Head. Slice index 93.
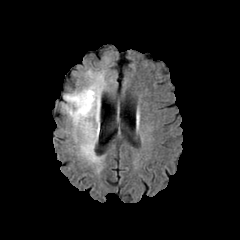
FLAIR MR.
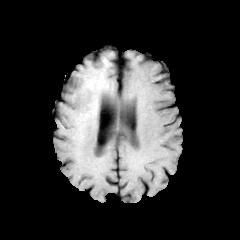
T1-weighted magnetic resonance of the same slice.
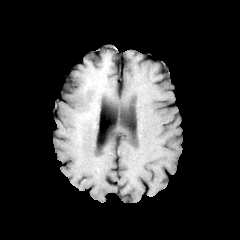
Post-contrast T1-weighted MRI.
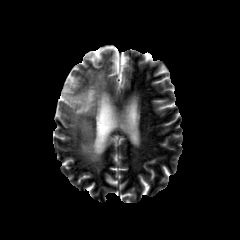
T2-weighted MR image.
2 edema regions are located at l=91, t=72, r=106, b=89; l=64, t=87, r=100, b=163. The non-enhancing tumor core lies within l=74, t=83, r=103, b=125.